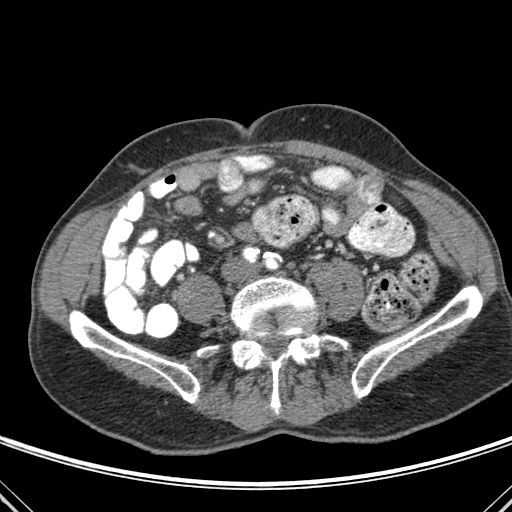

CT slice | 512x512

Annotated regions:
• bone: bbox=[351, 286, 482, 398]; bbox=[197, 346, 218, 356]; bbox=[69, 311, 200, 402]; bbox=[231, 277, 347, 411]